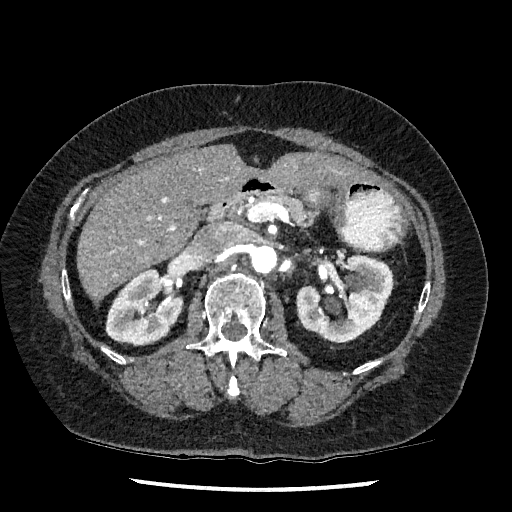
Liver | CT
Segmented structures:
- kidney: l=297, t=255, r=392, b=342; l=106, t=260, r=186, b=344
- liver: l=261, t=154, r=370, b=186; l=77, t=145, r=257, b=299